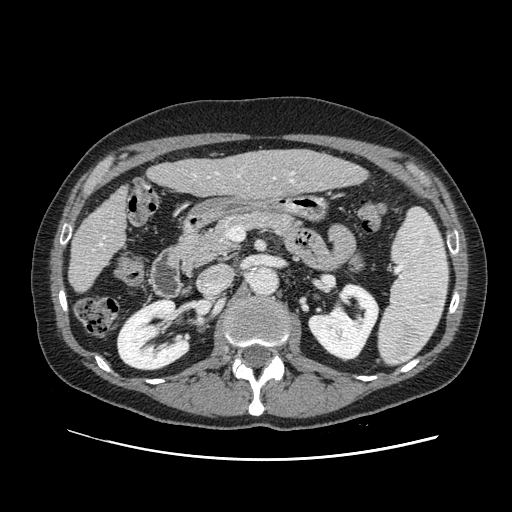 512x512 | Computed tomography

Segmented structures:
* pancreas: <bbox>173, 210, 297, 272</bbox>